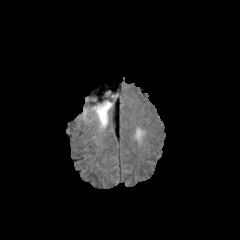
FLAIR magnetic resonance.
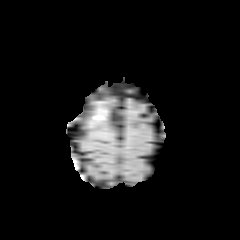
Same slice, T1-weighted MRI.
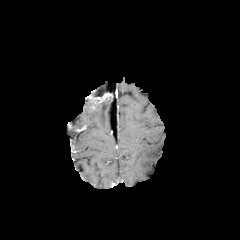
Post-contrast T1-weighted MR.
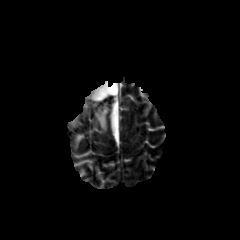
T2-weighted MR.
The edema is bounded by 82:101:113:132.